Image width 339 mm; CT
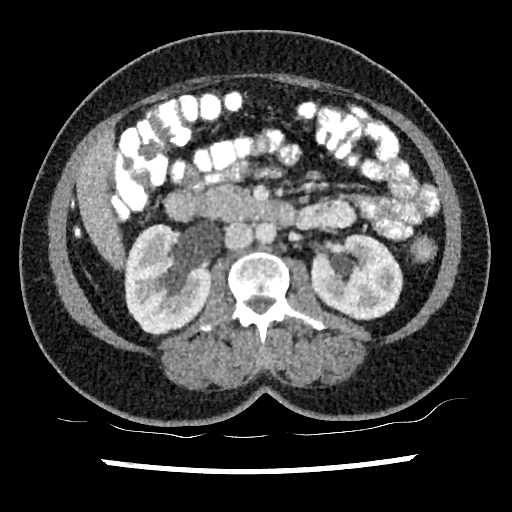

Annotated regions:
• liver: {"x1": 77, "y1": 132, "x2": 122, "y2": 265}
• kidney: {"x1": 126, "y1": 225, "x2": 210, "y2": 333}, {"x1": 312, "y1": 235, "x2": 401, "y2": 318}